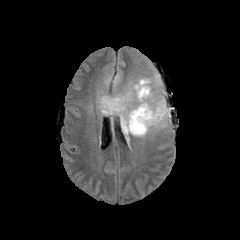
FLAIR MR image.
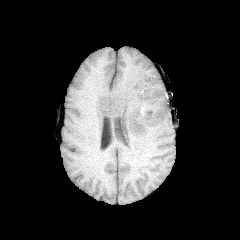
T1-weighted MRI.
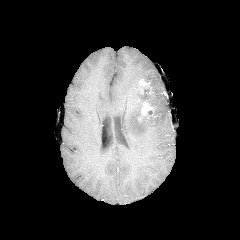
Post-contrast T1-weighted MRI of the same slice.
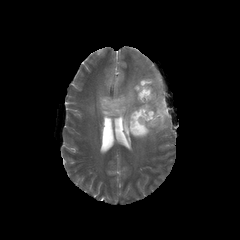
Same slice, T2-weighted MR image.
enhancing tumor: (138, 102, 153, 118), (139, 80, 149, 87) | non-enhancing tumor core: (108, 94, 132, 119), (137, 104, 166, 124), (137, 86, 152, 103) | edema: (98, 74, 170, 141)